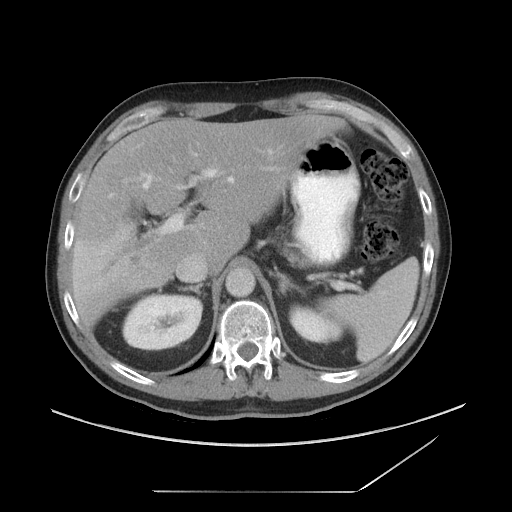 Liver, Computed tomography, Image size 512x512

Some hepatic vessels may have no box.
liver_tumor:
  - left=129, top=253, right=144, bottom=269
hepatic_vessel:
  - left=228, top=177, right=232, bottom=181
  - left=176, top=185, right=181, bottom=188
  - left=206, top=169, right=215, bottom=175